Field of view 500 mm wide, 2.50 mm slice spacing; Slice 25/85; Computed tomography 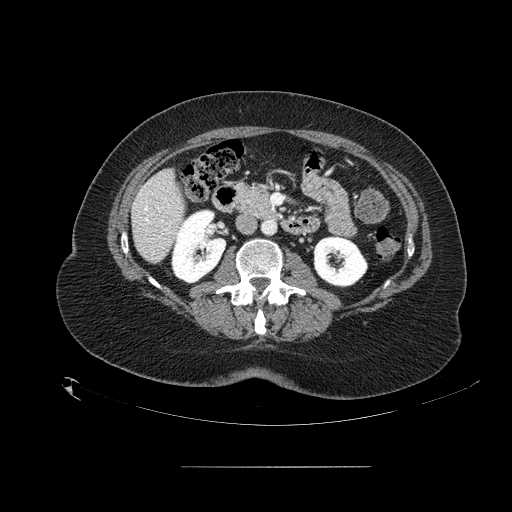

Pancreas at x1=235 y1=182 x2=274 y2=219.